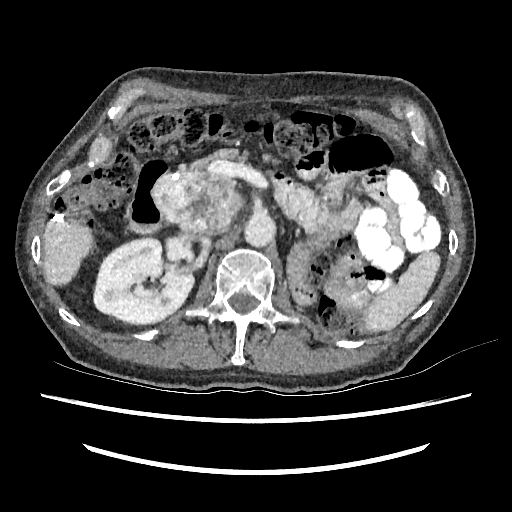
CT scan slice
{
  "kidney": [
    {"x1": 94, "y1": 239, "x2": 193, "y2": 323}
  ],
  "liver": [
    {"x1": 44, "y1": 220, "x2": 92, "y2": 285}
  ]
}